CT; Abdomen 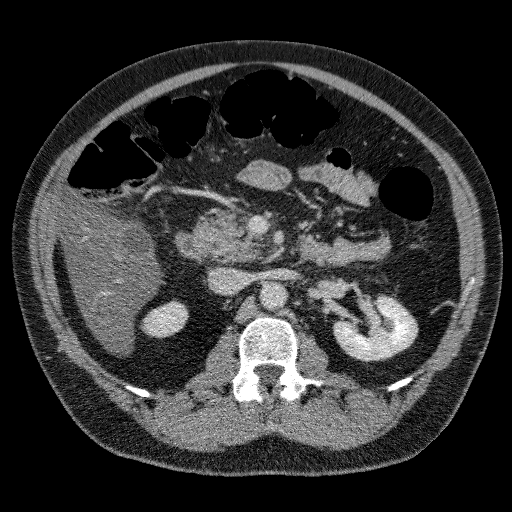 liver: (57,188,160,352) | focal liver lesion: (119,225,151,258) | kidney: (335,297,416,359), (145,303,185,335)